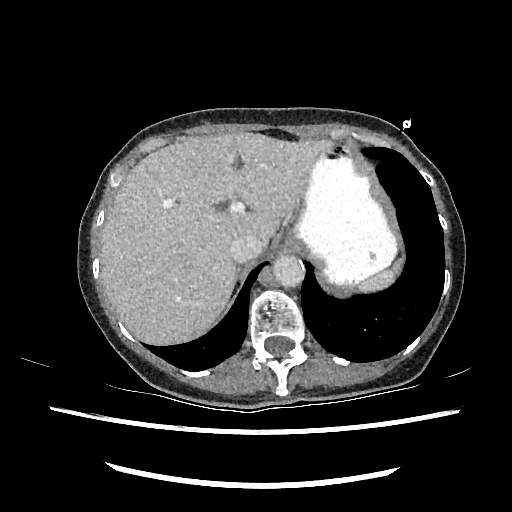 CT; Image size 512x512
Liver = bbox(102, 133, 330, 342).